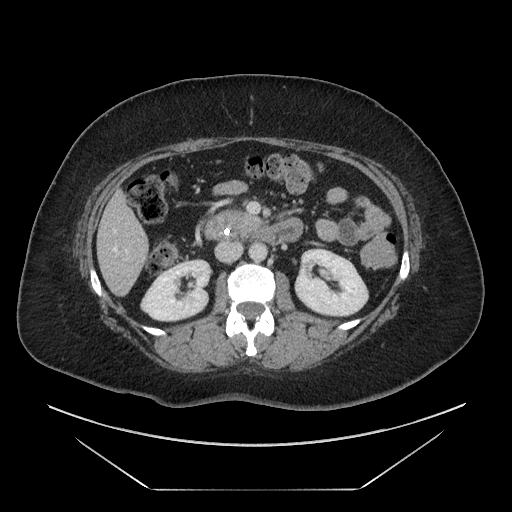 Image size 512x512. CT scan slice.
The pancreas lies within (left=229, top=210, right=261, bottom=233). The pancreatic tumor appears at (left=231, top=221, right=241, bottom=234).